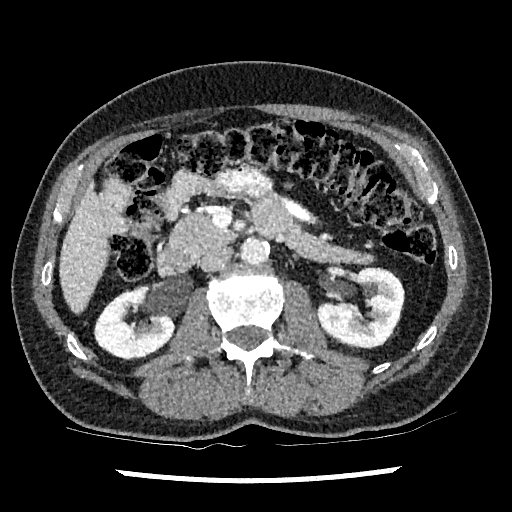 CT scan slice

{
  "kidney": [
    "(x1=319, y1=268, x2=403, y2=346)",
    "(x1=95, y1=288, x2=173, y2=357)"
  ],
  "liver": [
    "(x1=61, y1=184, x2=107, y2=313)"
  ]
}